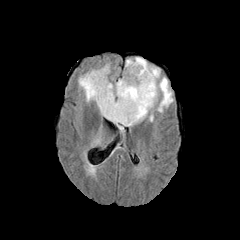
FLAIR MRI.
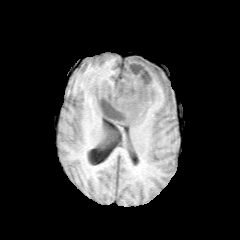
Same slice, T1-weighted MR.
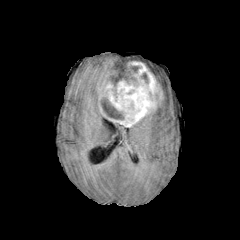
Post-contrast T1-weighted MRI.
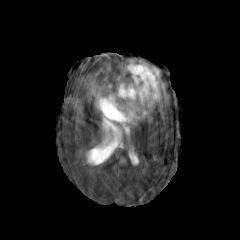
T2-weighted MR image.
enhancing tumor: 98, 61, 162, 127 | non-enhancing tumor core: 141, 72, 148, 83; 129, 66, 141, 73; 101, 96, 124, 119 | edema: 122, 57, 173, 113; 145, 112, 153, 122; 78, 63, 110, 113; 114, 123, 124, 135